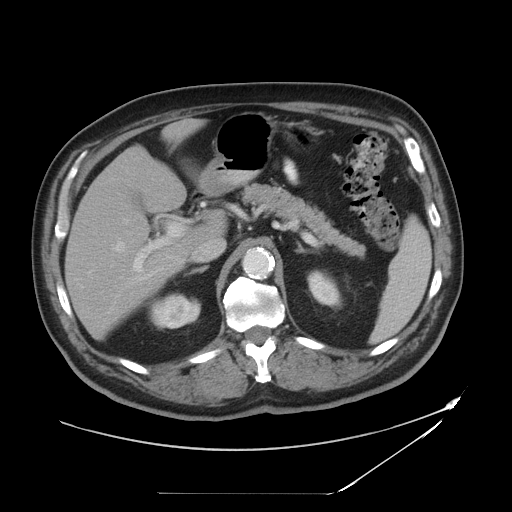

512x512 px. CT image.

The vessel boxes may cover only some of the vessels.
Hepatic vessel at 111 234 124 251, 79 284 83 287, 165 255 182 263, 88 272 90 273, 126 264 166 286, 123 219 128 223, 170 265 171 266.